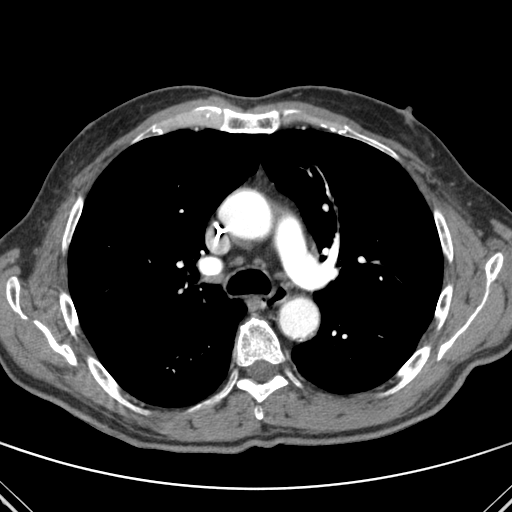
CT scan slice; 512x512

{"partial": true, "lung": ["68, 129, 442, 407"], "bone": {"n_total": 17, "boxes": ["196, 106, 278, 133", "33, 320, 76, 365", "434, 210, 452, 261", "6, 277, 25, 318", "236, 317, 284, 366", "324, 124, 349, 133", "437, 253, 503, 360", "87, 357, 134, 409", "391, 346, 430, 392", "62, 197, 82, 248", "189, 372, 287, 419", "361, 136, 395, 155", "60, 293, 78, 336", "135, 125, 162, 141", "435, 285, 452, 328"]}}